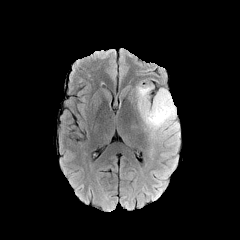
FLAIR MR image.
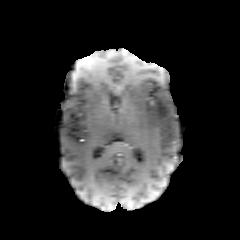
Same slice, T1-weighted MRI.
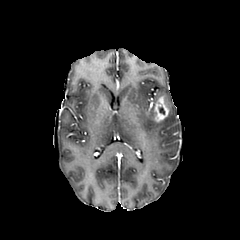
Same slice, post-contrast T1-weighted magnetic resonance.
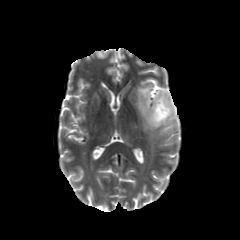
T2-weighted magnetic resonance.
Head, 240x240
enhancing tumor: <bbox>151, 96, 169, 122</bbox> | edema: <bbox>136, 83, 180, 164</bbox>